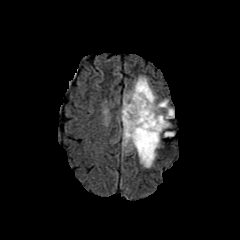
FLAIR magnetic resonance.
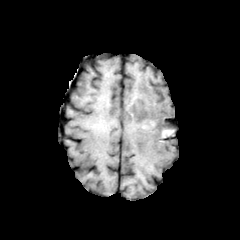
T1-weighted MRI.
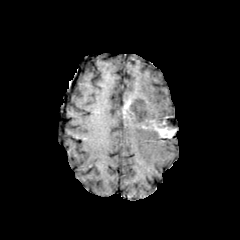
Post-contrast T1-weighted MR image.
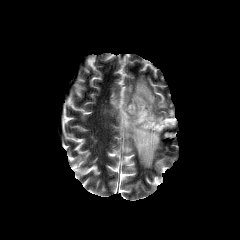
Same slice, T2-weighted MR.
• enhancing tumor: 122:98:131:121, 153:121:169:136
• edema: 120:116:161:167, 123:76:175:134
• non-enhancing tumor core: 123:93:168:133